MR image | Slice 20 of 36 | Medial temporal lobe 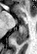

The posterior hippocampus is located at <box>13,25,27,44</box>.